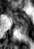 MR image

{
  "anterior_hippocampus": [
    "l=11, t=13, r=29, b=23"
  ],
  "posterior_hippocampus": [
    "l=16, t=24, r=28, b=35"
  ]
}